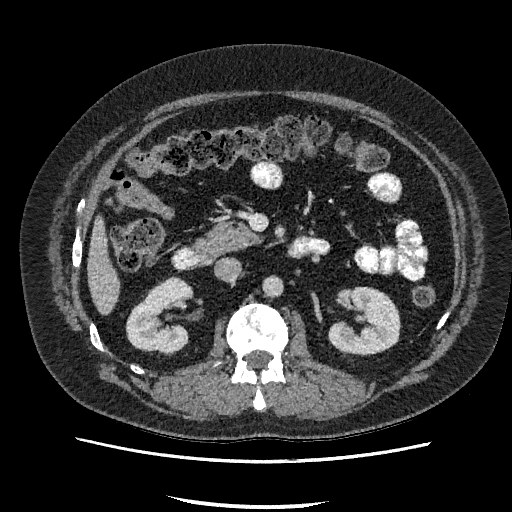 Computed tomography
Kidney at <box>329,288,398,353</box>, <box>127,279,190,351</box>.
Liver at <box>88,220,119,313</box>.